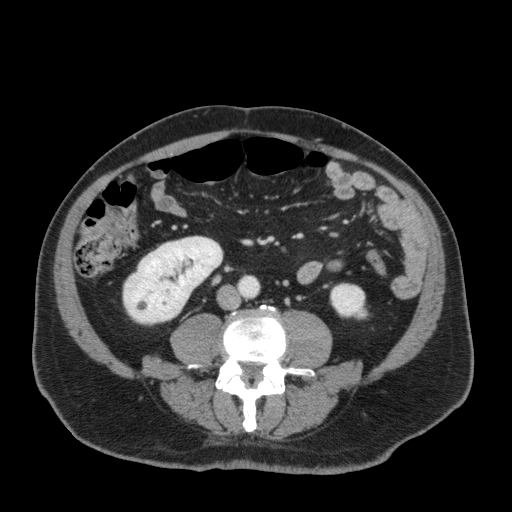
CT slice. Image size 512x512.

2 kidney regions are located at 124,237,221,322; 331,284,363,315.